Slice 40 of 83. 512x512 px. CT scan slice.
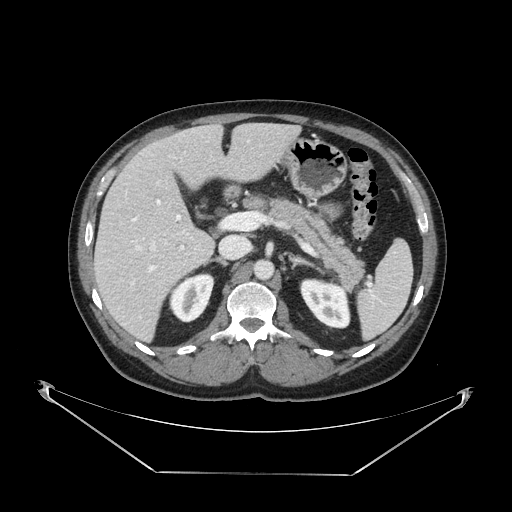

pancreas:
  - 267,197,365,291